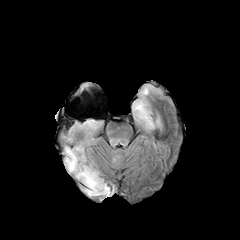
FLAIR MR.
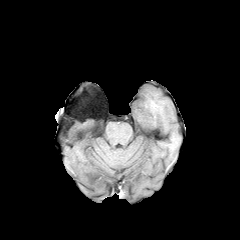
T1-weighted magnetic resonance.
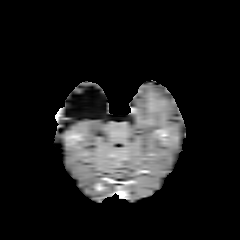
Post-contrast T1-weighted MRI.
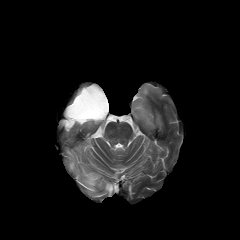
T2-weighted magnetic resonance.
Image size 240x240
Edema: (x1=134, y1=100, x2=151, y2=123), (x1=64, y1=119, x2=115, y2=196).